CT slice
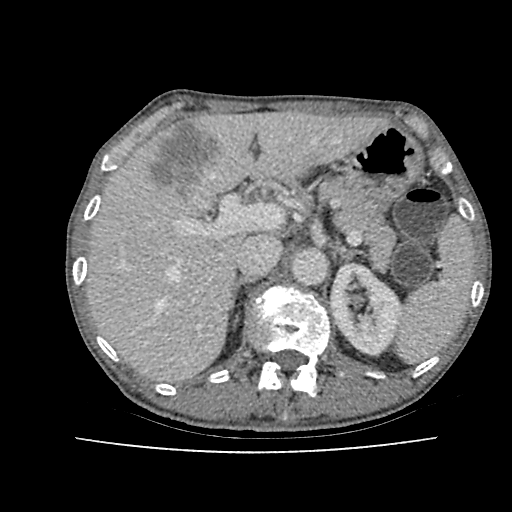 Segmented structures:
• kidney: x1=331 y1=266 x2=400 y2=353
• liver: x1=89 y1=112 x2=380 y2=379
• liver lesion: x1=150 y1=119 x2=219 y2=197